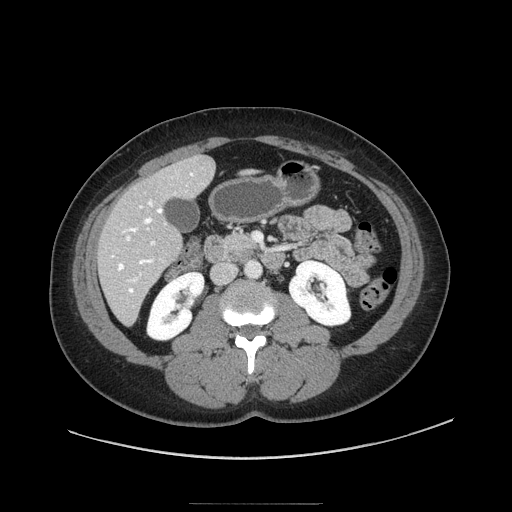 CT slice. Abdomen. Pancreatic tumor — 229,243,254,263.
Pancreas — 223,231,258,264.